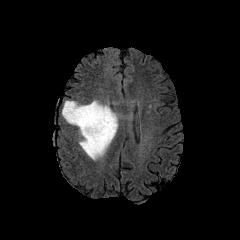
FLAIR magnetic resonance.
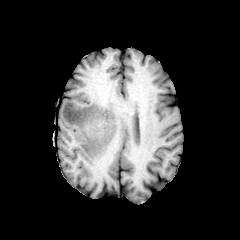
T1-weighted MR.
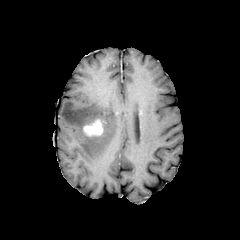
Post-contrast T1-weighted magnetic resonance.
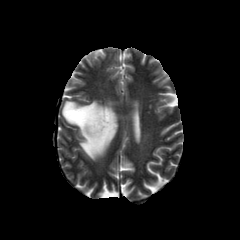
T2-weighted MRI of the same slice.
Edema — (left=60, top=99, right=118, bottom=160).
Enhancing tumor — (left=83, top=118, right=102, bottom=135).
Non-enhancing tumor core — (left=89, top=118, right=105, bottom=137).